Image size 512x512, Thorax, CT image 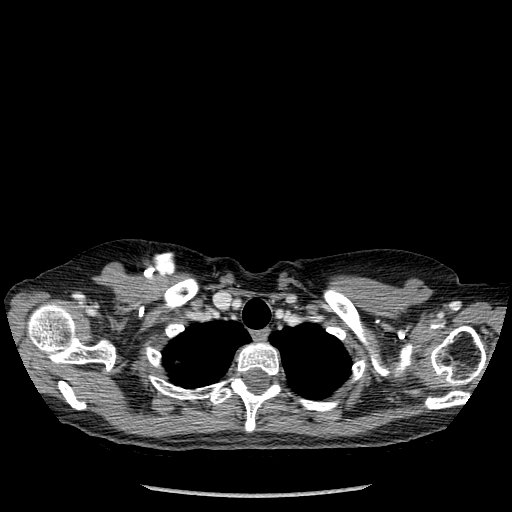

Segmented structures:
• lung: (x1=162, y1=298, x2=270, y2=388), (x1=270, y1=322, x2=351, y2=399)
• bone: (x1=352, y1=360, x2=365, y2=380), (x1=326, y1=326, x2=345, y2=339), (x1=149, y1=375, x2=281, y2=431), (x1=27, y1=303, x2=115, y2=371), (x1=324, y1=289, x2=412, y2=378), (x1=236, y1=342, x2=278, y2=375), (x1=58, y1=381, x2=85, y2=409), (x1=299, y1=399, x2=337, y2=411), (x1=430, y1=326, x2=485, y2=385), (x1=425, y1=390, x2=469, y2=408), (x1=164, y1=278, x2=198, y2=308), (x1=165, y1=323, x2=184, y2=337), (x1=145, y1=347, x2=160, y2=367)